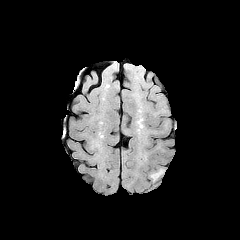
FLAIR magnetic resonance.
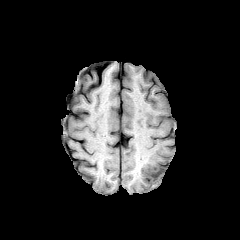
T1-weighted MR.
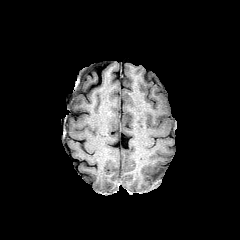
Post-contrast T1-weighted MR image of the same slice.
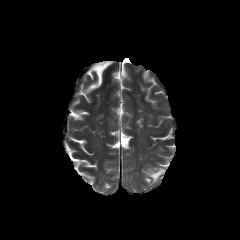
T2-weighted magnetic resonance.
Head
- edema: x1=150, y1=168, x2=164, y2=181